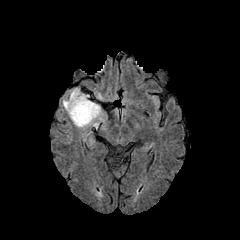
FLAIR MR.
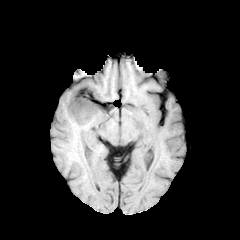
T1-weighted magnetic resonance.
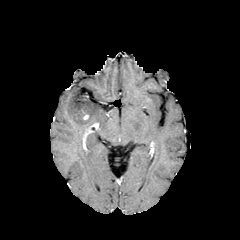
Post-contrast T1-weighted MRI.
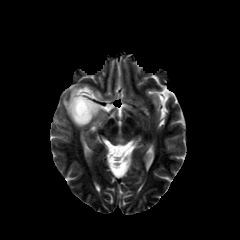
T2-weighted MR image.
Image size 240x240.
Edema — l=63, t=88, r=101, b=127.